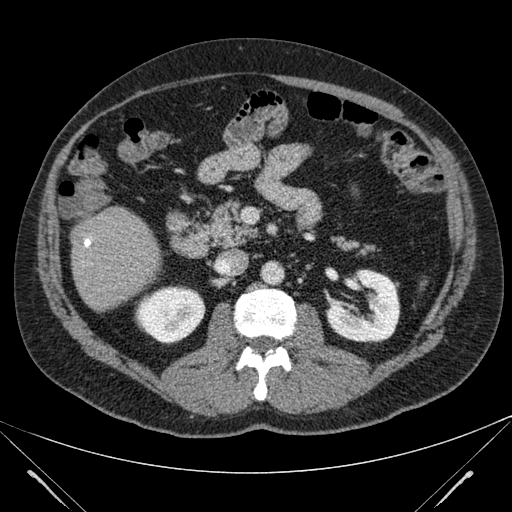 Abdomen; CT

Liver: bounding box <box>71,206,160,311</box>.
Kidney: bounding box <box>137,287,203,341</box>, <box>327,270,398,340</box>.